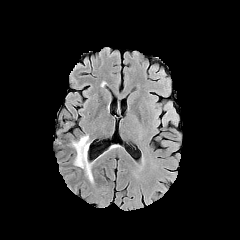
FLAIR MR image.
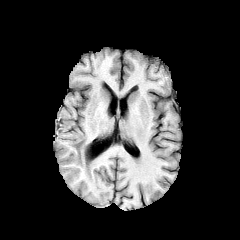
Same slice, T1-weighted MRI.
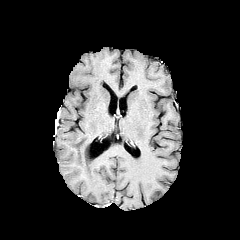
Same slice, post-contrast T1-weighted MR image.
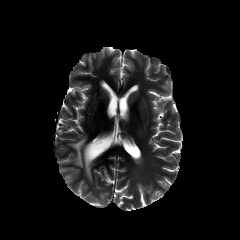
Same slice, T2-weighted MRI.
Image size 240x240
edema:
  - bbox(69, 134, 94, 182)